Slice 55/173. CT scan slice. 512x512.
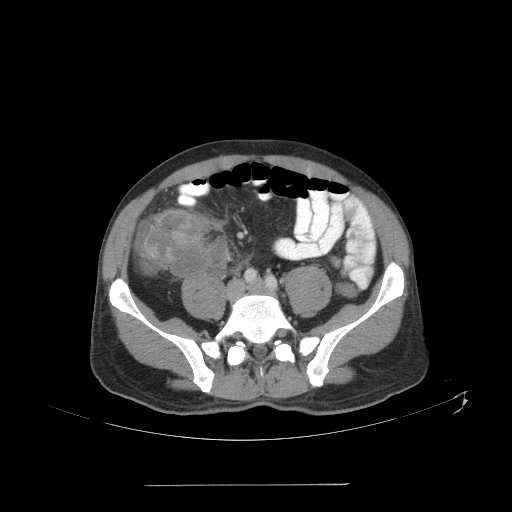
Annotated regions:
• colon tumor: 140,210,207,276